CT image | Slice 37 of 588 | 512x512 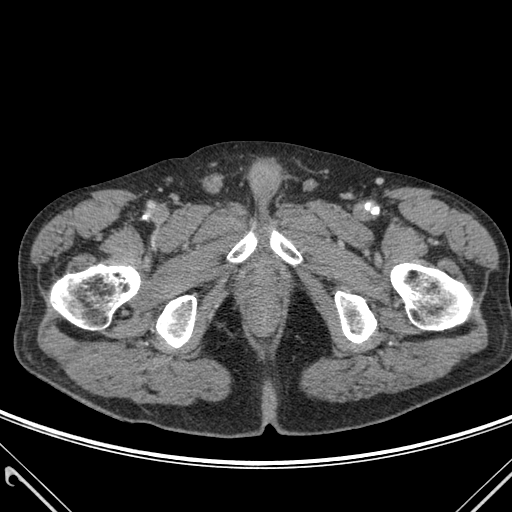

Bone — 391,263,472,330; 227,232,256,262; 51,264,140,329; 156,295,196,347; 270,230,301,264; 335,291,376,343.